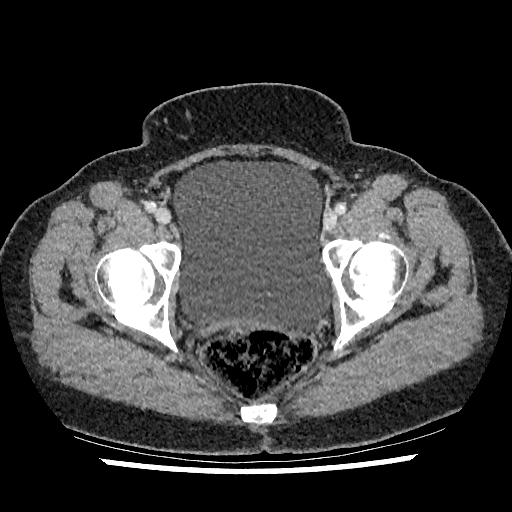
CT.
<segmentation>
  <urinary_bladder><bbox>173, 160, 333, 332</bbox></urinary_bladder>
</segmentation>